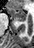

Magnetic resonance. The posterior hippocampus is at 16:20:24:21. The anterior hippocampus is located at 8:7:26:19.